MR image; Slice 13 of 38
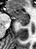

Posterior hippocampus: bounding box box(19, 22, 28, 26).
Anterior hippocampus: bounding box box(8, 6, 29, 21).